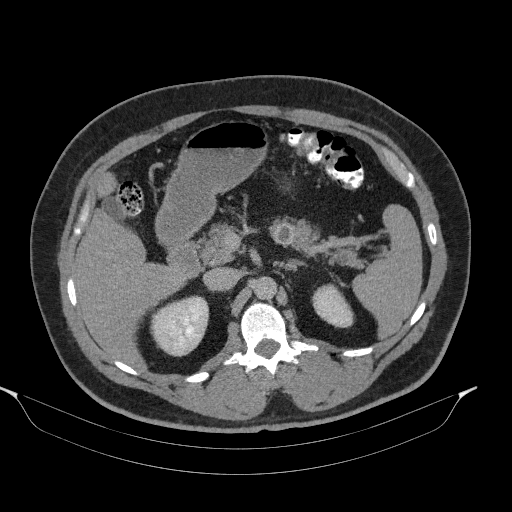

CT slice, Abdomen
Pancreatic tumor: bounding box 274, 223, 295, 245.
Pancreas: bounding box 202, 222, 229, 264; 330, 246, 360, 264; 270, 217, 317, 251.